CT scan slice | 512x512 | Image width 339 mm 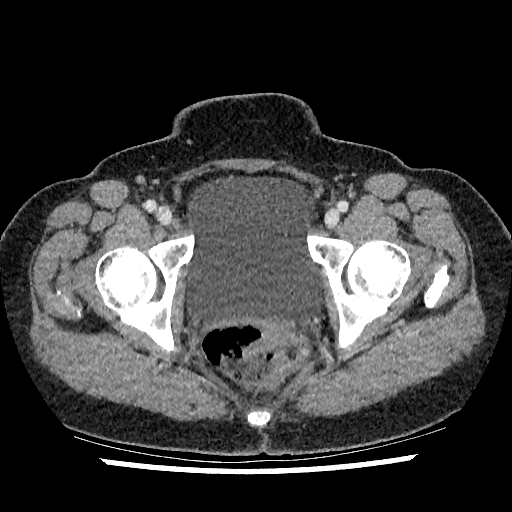 Urinary bladder: left=185, top=175, right=326, bottom=326.